Slice 122/151, CT slice, Liver
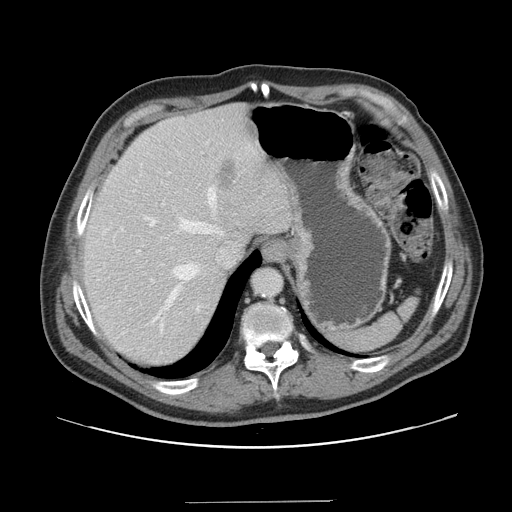 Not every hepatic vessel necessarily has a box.
9 hepatic vessel regions appear at <bbox>163, 285, 180, 309</bbox>, <bbox>144, 217, 155, 225</bbox>, <bbox>173, 264, 198, 279</bbox>, <bbox>207, 186, 215, 210</bbox>, <bbox>136, 250, 140, 252</bbox>, <bbox>151, 279, 153, 281</bbox>, <bbox>161, 324, 162, 329</bbox>, <bbox>154, 313, 160, 320</bbox>, <bbox>179, 218, 222, 234</bbox>. The liver tumor is bounded by <bbox>217, 159, 237, 190</bbox>.